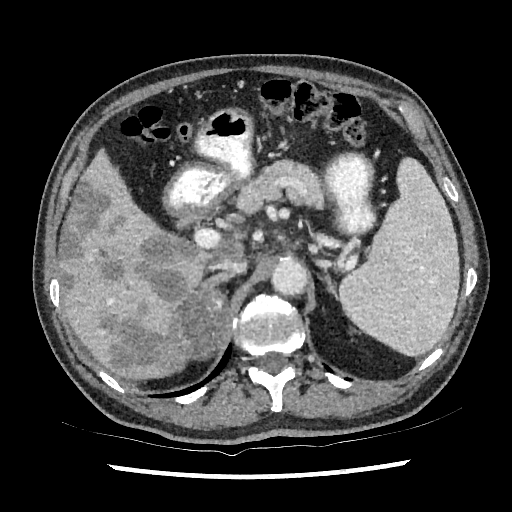

CT scan slice. Liver lesion = left=93, top=246, right=125, bottom=281; left=60, top=272, right=75, bottom=301; left=105, top=216, right=124, bottom=238; left=60, top=179, right=110, bottom=258; left=138, top=233, right=201, bottom=301; left=98, top=302, right=183, bottom=372.
Liver = left=162, top=238, right=244, bottom=292; left=60, top=212, right=68, bottom=255; left=60, top=150, right=178, bottom=376; left=170, top=352, right=187, bottom=372.